CT | Slice 420/826 | Liver
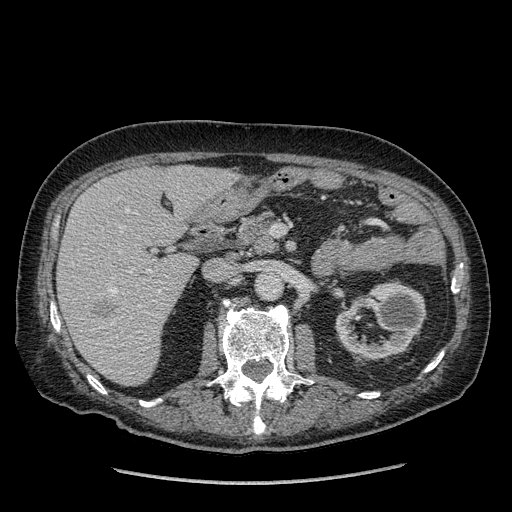

Liver = [57, 165, 234, 386].
Liver lesion = [92, 300, 115, 319].
Kidney = [335, 282, 425, 359].